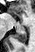

MRI slice
posterior hippocampus: (left=9, top=30, right=26, bottom=43)